Image width 432 mm | CT 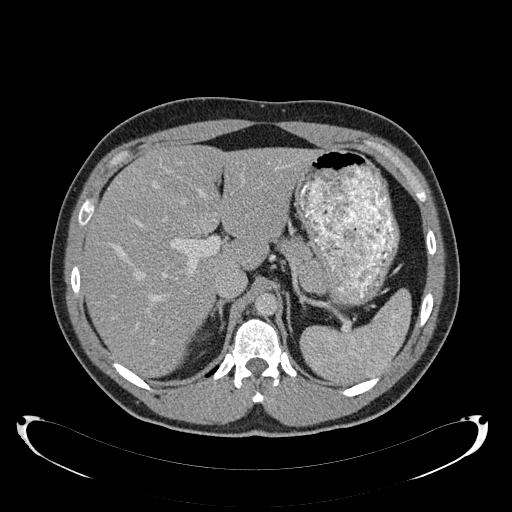
The liver is at (x1=85, y1=145, x2=322, y2=376).